Slice 66/155. 240x240 px. Field of view 240x240 mm.
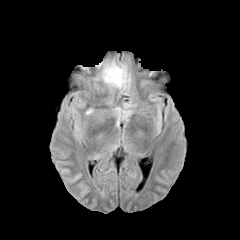
FLAIR MR.
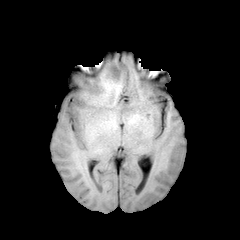
Same slice, T1-weighted MR image.
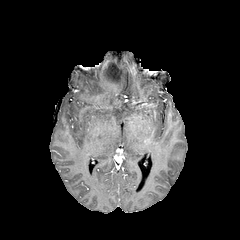
Post-contrast T1-weighted MRI.
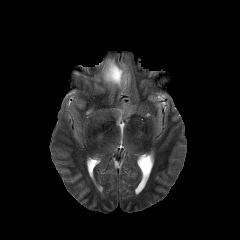
T2-weighted MRI.
Edema: bounding box rect(95, 56, 131, 98).
Non-enhancing tumor core: bounding box rect(101, 70, 113, 85).